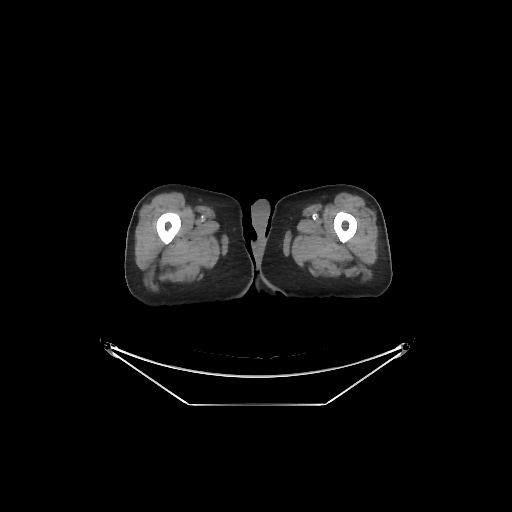 CT image.

Bone: {"x1": 334, "y1": 211, "x2": 356, "y2": 242}, {"x1": 156, "y1": 212, "x2": 180, "y2": 243}.